FLAIR magnetic resonance.
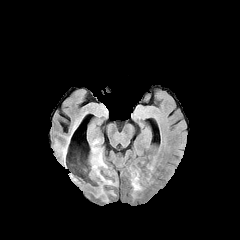
T1-weighted MRI.
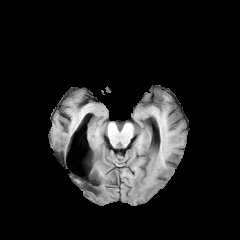
Post-contrast T1-weighted magnetic resonance.
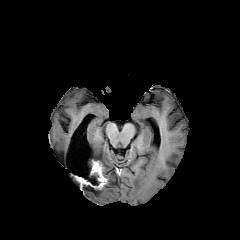
T2-weighted MR image.
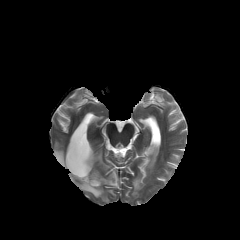
2 enhancing tumor regions are located at left=76, top=177, right=91, bottom=186; left=91, top=161, right=106, bottom=187. 3 edema regions appear at left=94, top=186, right=107, bottom=197; left=89, top=140, right=118, bottom=186; left=54, top=141, right=67, bottom=161. The non-enhancing tumor core is bounded by left=88, top=172, right=100, bottom=187.